Slice 102/155. Head.
FLAIR MR.
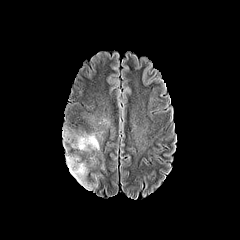
T1-weighted magnetic resonance.
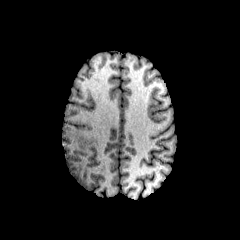
Post-contrast T1-weighted magnetic resonance.
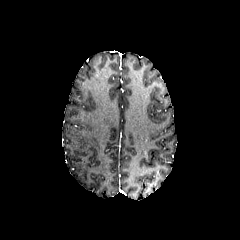
T2-weighted MRI.
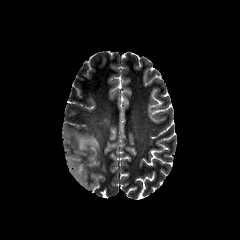
Edema — [65,156,88,188], [62,130,100,153].